FLAIR MR.
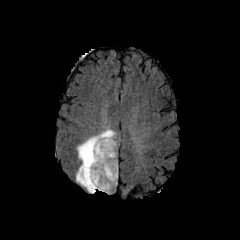
T1-weighted magnetic resonance.
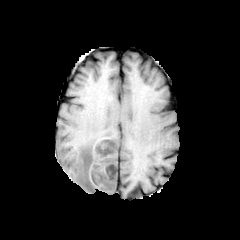
Post-contrast T1-weighted MR.
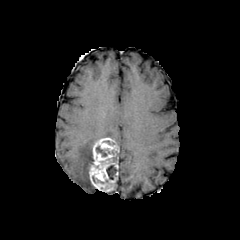
T2-weighted magnetic resonance.
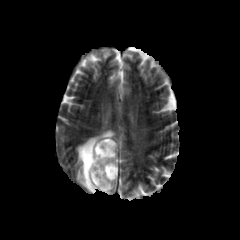
Brain
The edema is located at <box>75,129,115,193</box>. The enhancing tumor is located at <box>89,137,118,192</box>. The non-enhancing tumor core is located at <box>106,165,116,179</box>.